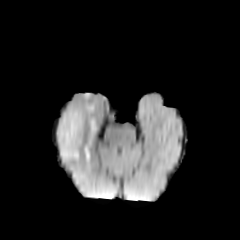
FLAIR magnetic resonance.
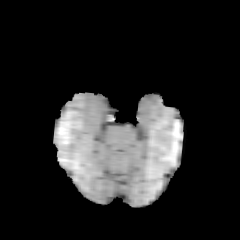
T1-weighted MR.
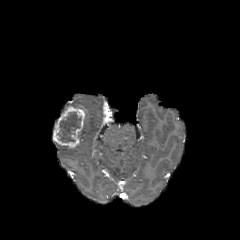
Post-contrast T1-weighted magnetic resonance.
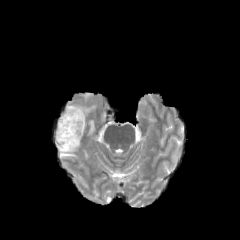
Same slice, T2-weighted MR image.
Image size 240x240
3 edema regions appear at 75 103 95 113, 58 143 79 160, 79 116 95 138. The non-enhancing tumor core appears at 58 111 80 142. The enhancing tumor is bounded by 52 105 86 148.